CT scan slice. 512x512. Slice 93 of 171.

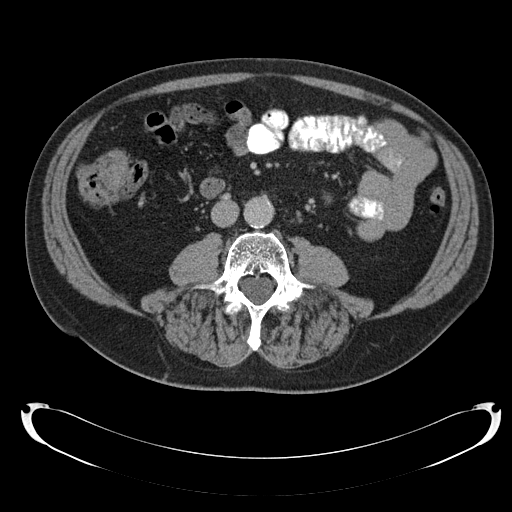 Colon tumor: [99, 150, 126, 189].